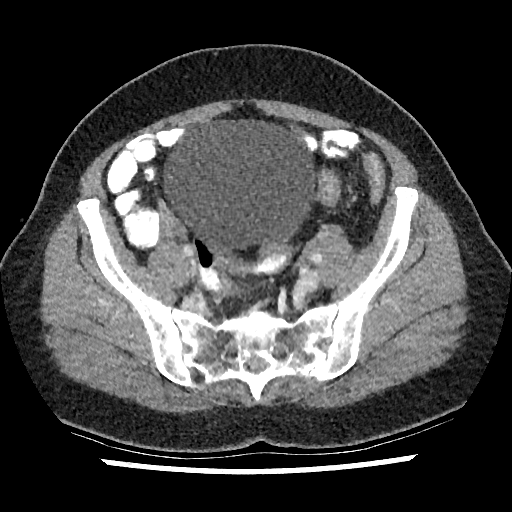
Computed tomography

Urinary bladder: <bbox>163, 119, 317, 261</bbox>.